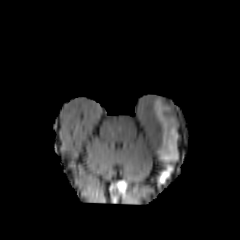
FLAIR MRI.
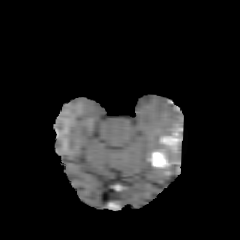
T1-weighted MR of the same slice.
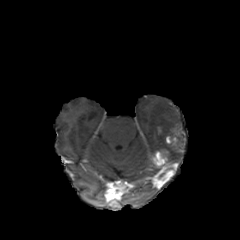
Post-contrast T1-weighted MRI of the same slice.
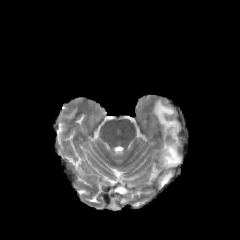
T2-weighted MR of the same slice.
240x240 px
* non-enhancing tumor core: 167, 126, 182, 147
* enhancing tumor: 166, 136, 178, 145; 154, 150, 167, 165
* edema: 152, 98, 182, 165